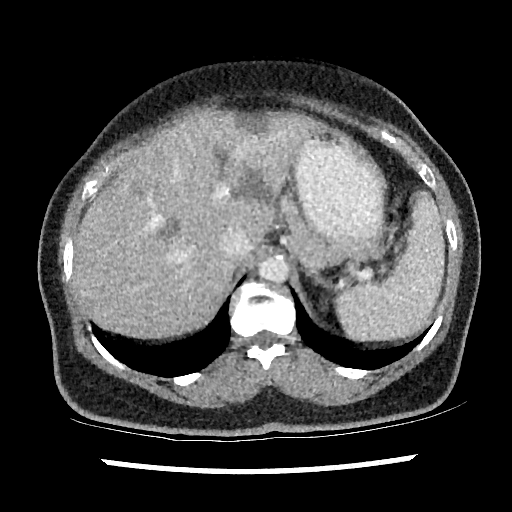
CT | Abdomen

Segmented structures:
• liver: [72, 113, 317, 338]
• focal liver lesion: [160, 218, 178, 238], [236, 114, 267, 132], [234, 165, 272, 204]